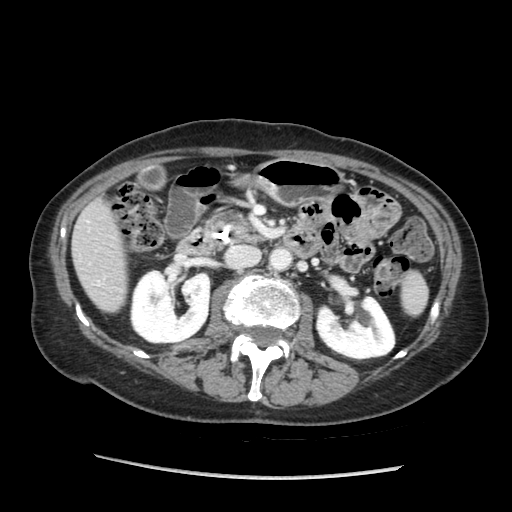

Abdomen. CT image. Pancreas: (210, 209, 263, 242).